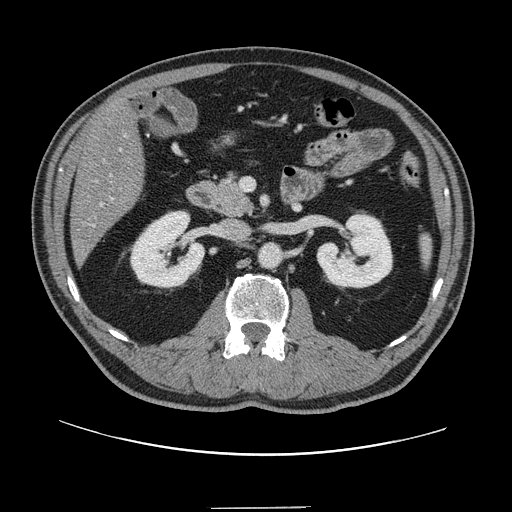
CT
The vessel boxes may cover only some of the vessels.
liver_tumor:
  - box=[71, 215, 85, 229]
hepatic_vessel:
  - box=[100, 204, 102, 206]
  - box=[124, 135, 126, 136]
  - box=[111, 198, 113, 200]
  - box=[92, 224, 94, 226]
  - box=[96, 180, 97, 182]
  - box=[120, 149, 121, 150]